FLAIR MRI.
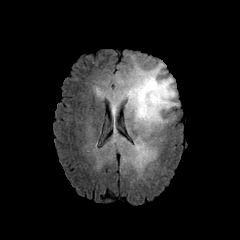
T1-weighted magnetic resonance.
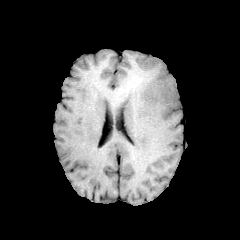
Post-contrast T1-weighted MR.
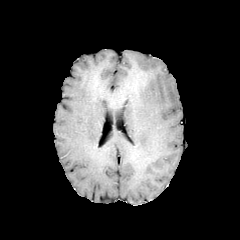
T2-weighted MR.
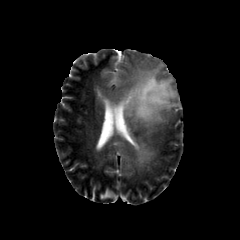
Image size 240x240 | Brain
3 edema regions are bounded by 110:104:115:122, 130:140:155:167, 96:62:179:133. The non-enhancing tumor core is bounded by 110:67:148:115.